Slice 72/155. Field of view 240x240 mm. Head.
FLAIR MR image.
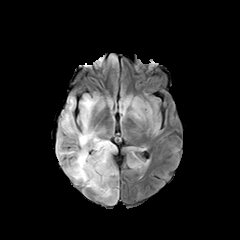
T1-weighted MR.
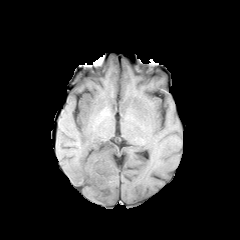
Post-contrast T1-weighted MR image.
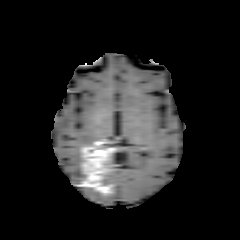
T2-weighted MRI.
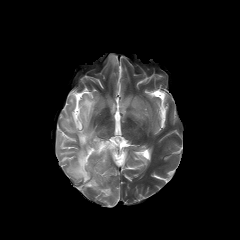
non-enhancing_tumor_core:
  - rect(78, 154, 113, 195)
enhancing_tumor:
  - rect(80, 139, 115, 182)
  - rect(86, 177, 110, 195)
edema:
  - rect(58, 93, 99, 183)
  - rect(104, 170, 115, 181)